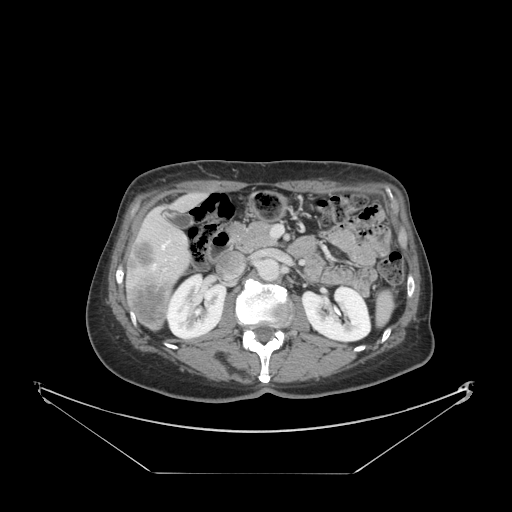
CT slice. 512x512.
Spleen: <bbox>378, 292, 392, 321</bbox>.